FLAIR MR image.
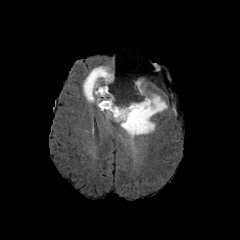
T1-weighted MR.
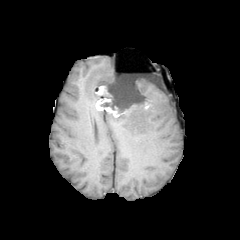
Post-contrast T1-weighted magnetic resonance.
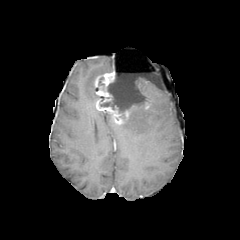
T2-weighted MR image.
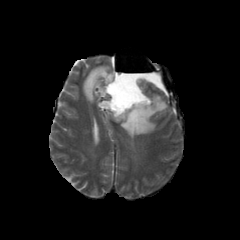
Brain
edema:
  - (82,65,113,102)
  - (120,78,168,139)
non-enhancing_tumor_core:
  - (101,80,150,122)
enhancing_tumor:
  - (94,71,122,123)